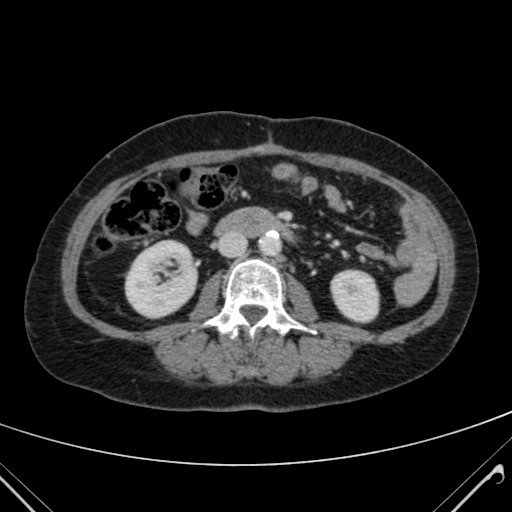
Abdomen, Computed tomography, Image size 512x512

Kidney = (left=332, top=271, right=377, bottom=320), (left=126, top=241, right=195, bottom=316).